CT, Abdomen 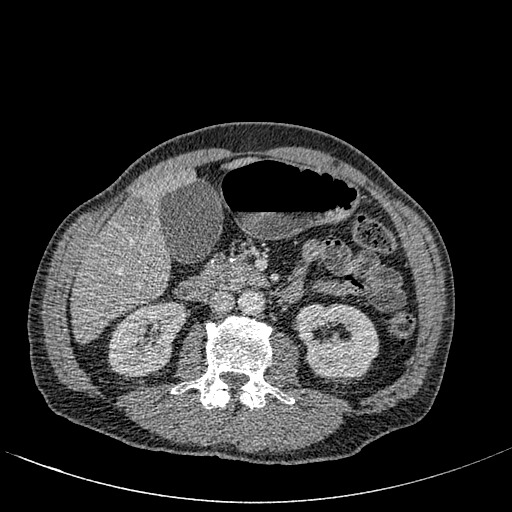
The liver lesion is at 118:196:154:233. 2 liver regions appear at 71:168:195:343, 224:158:255:168. 2 kidney regions are located at 109:302:186:376, 296:304:378:377.